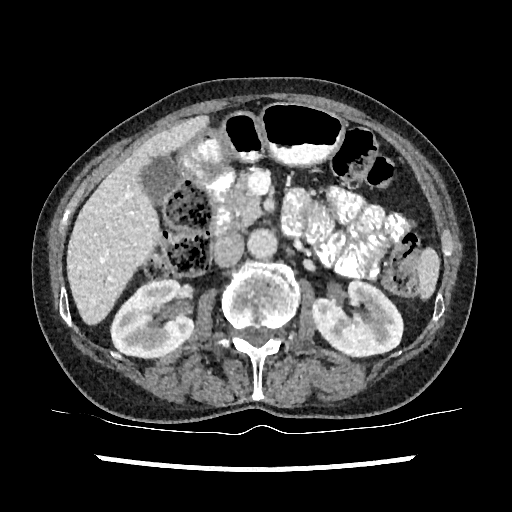
Liver; Computed tomography

<segmentation>
  <kidney>region(313, 281, 402, 355); region(112, 277, 193, 356)</kidney>
  <liver>region(67, 116, 207, 324)</liver>
</segmentation>